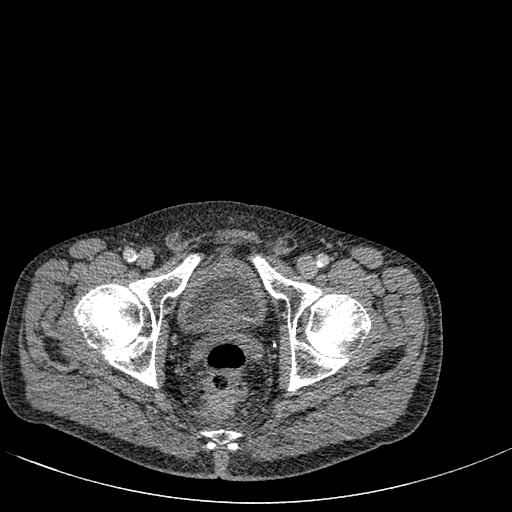 CT slice, Image size 512x512
<segmentation>
  <urinary_bladder>x1=175 y1=251 x2=268 y2=334</urinary_bladder>
</segmentation>